FLAIR MR image.
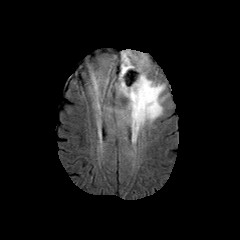
T1-weighted MR image.
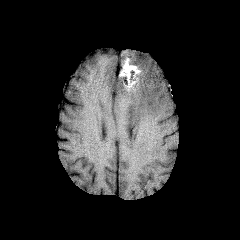
Post-contrast T1-weighted magnetic resonance.
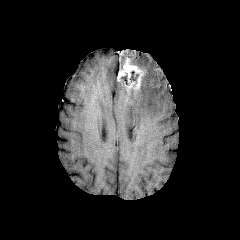
T2-weighted magnetic resonance.
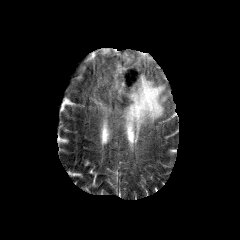
{"enhancing_tumor": ["x1=117 y1=58 x2=143 y2=88"], "edema": ["x1=120 y1=56 x2=125 y2=67", "x1=114 y1=51 x2=168 y2=148"], "non-enhancing_tumor_core": ["x1=125 y1=53 x2=137 y2=65", "x1=116 y1=70 x2=139 y2=93"]}